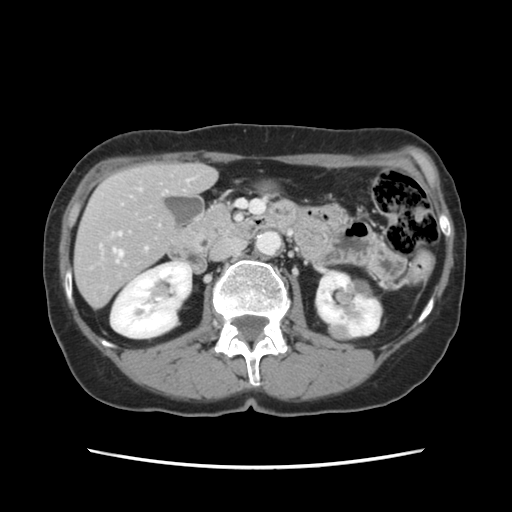

CT. Abdomen.
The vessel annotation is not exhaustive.
Annotated regions:
- hepatic vessel: (left=112, top=232, right=121, bottom=235), (left=113, top=249, right=122, bottom=256)